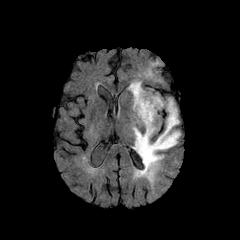
FLAIR MR.
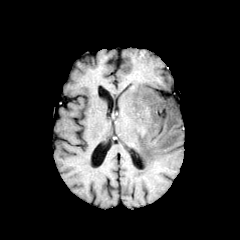
Same slice, T1-weighted magnetic resonance.
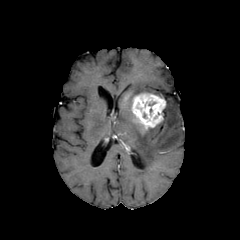
Post-contrast T1-weighted magnetic resonance.
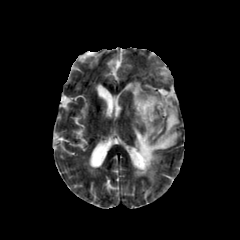
T2-weighted MRI of the same slice.
Head
2 edema regions are bounded by [127, 81, 146, 98], [132, 97, 180, 181]. The enhancing tumor is located at [132, 92, 166, 130].